FLAIR MR image.
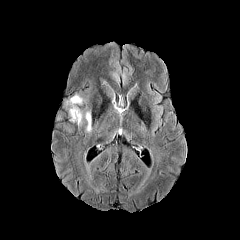
T1-weighted MR.
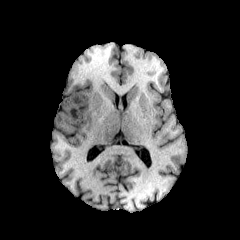
Post-contrast T1-weighted MR.
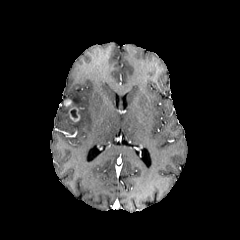
T2-weighted magnetic resonance.
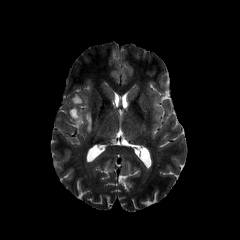
240x240 px | Brain
enhancing tumor: bbox(63, 98, 79, 122) | edema: bbox(71, 94, 82, 105); bbox(85, 112, 91, 132)